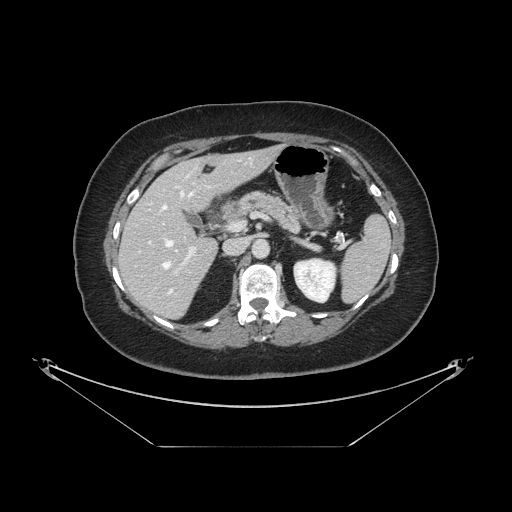 CT image.
The pancreas is at rect(225, 192, 300, 232). The pancreatic tumor appears at rect(230, 204, 241, 214).